CT slice | Slice 18 of 49 | Abdomen
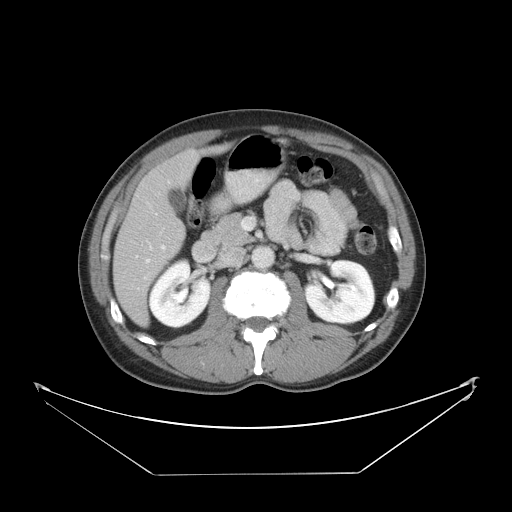

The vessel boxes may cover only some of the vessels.
Findings:
* hepatic vessel: <box>168,181,169,183</box>, <box>145,259,149,262</box>, <box>158,193,159,194</box>, <box>161,245,164,249</box>, <box>146,240,148,241</box>, <box>144,277,147,279</box>, <box>149,244,151,249</box>, <box>136,255,137,257</box>, <box>137,288,141,289</box>, <box>155,213,156,214</box>